240x240, Head, Field of view 240x240 mm
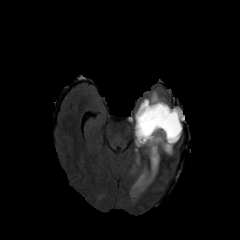
FLAIR MRI.
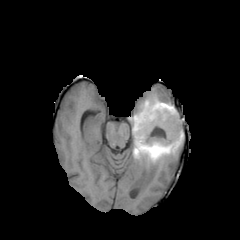
T1-weighted magnetic resonance.
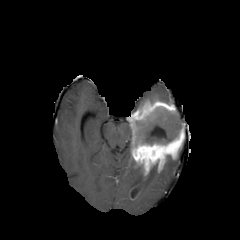
Same slice, post-contrast T1-weighted MR.
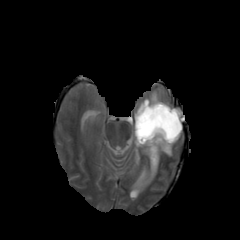
T2-weighted MR image.
non-enhancing tumor core: rect(131, 112, 181, 149) | enhancing tumor: rect(132, 124, 183, 175); rect(129, 100, 178, 140) | edema: rect(140, 90, 162, 104); rect(178, 108, 184, 123); rect(132, 169, 156, 193)